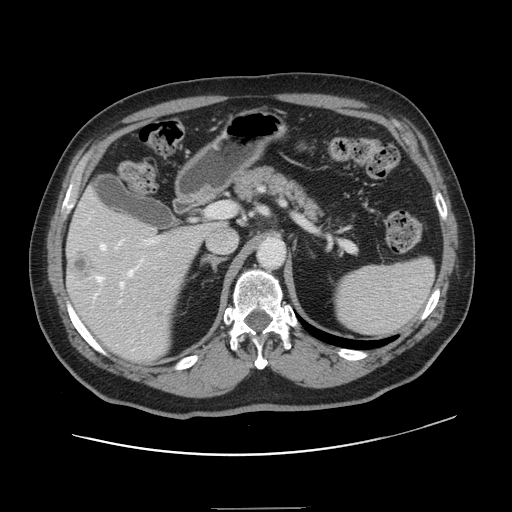

Liver. CT. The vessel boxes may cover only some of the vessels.
Liver tumor — (left=70, top=253, right=94, bottom=280).
Hepatic vessel — (left=128, top=260, right=141, bottom=276), (left=94, top=292, right=98, bottom=298), (left=120, top=282, right=123, bottom=286), (left=119, top=300, right=121, bottom=302), (left=96, top=276, right=103, bottom=282), (left=146, top=239, right=154, bottom=243), (left=101, top=244, right=105, bottom=250).